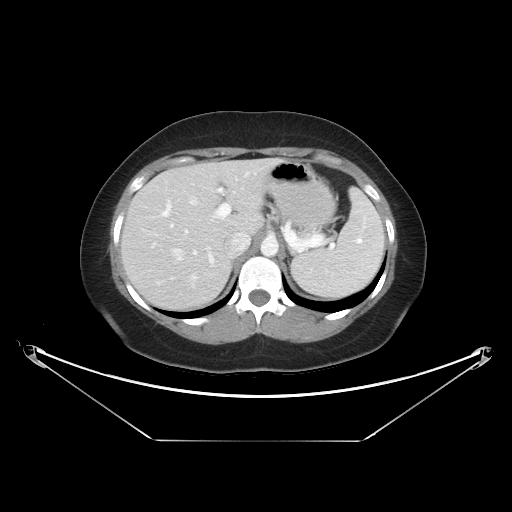 512x512; CT scan slice

The pancreatic tumor is bounded by 309 225 316 232. The pancreas is located at 295 223 314 238.